FLAIR MR image.
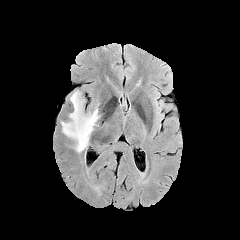
T1-weighted MR.
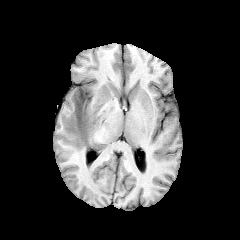
Post-contrast T1-weighted magnetic resonance.
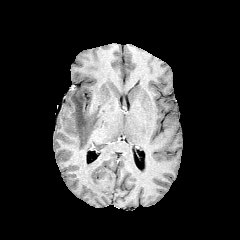
T2-weighted MR image.
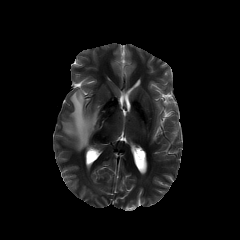
Brain, 240x240 px
non-enhancing tumor core: [76, 100, 82, 127] | edema: [60, 90, 100, 152]